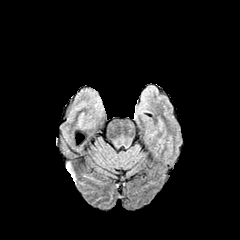
FLAIR magnetic resonance.
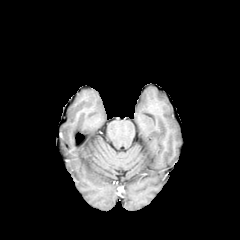
T1-weighted magnetic resonance.
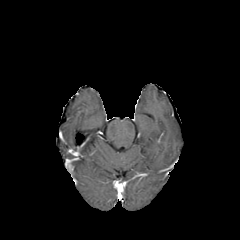
Post-contrast T1-weighted MR.
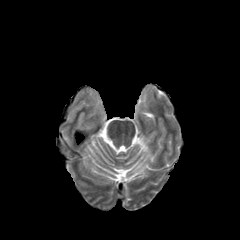
T2-weighted MRI.
240x240
Edema = bbox=[66, 162, 76, 184].